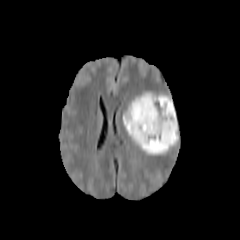
FLAIR MR.
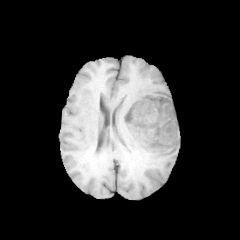
T1-weighted MR.
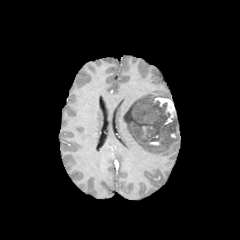
Post-contrast T1-weighted MRI.
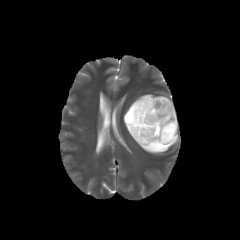
T2-weighted MR image.
Image size 240x240; Brain
Segmented structures:
* edema: rect(124, 118, 178, 155); rect(124, 91, 153, 114)
* non-enhancing tumor core: rect(124, 98, 178, 146)
* enhancing tumor: rect(152, 96, 176, 124); rect(141, 126, 147, 137)